Liver, Slice index 552, CT slice, Image size 512x512
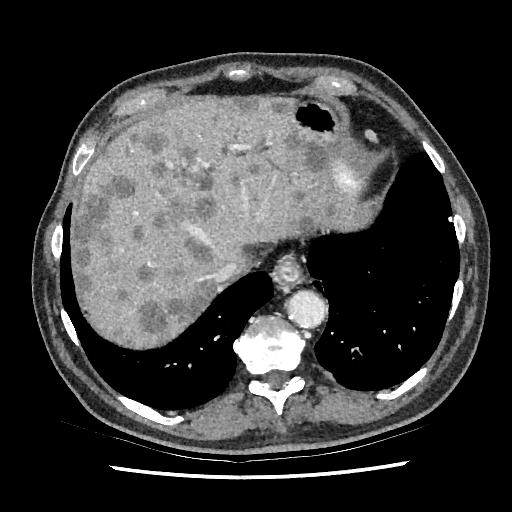

liver: (326, 148, 333, 163), (73, 98, 357, 347) | [15/20] liver lesion: (298, 216, 316, 231), (231, 98, 261, 112), (229, 173, 241, 185), (137, 280, 213, 334), (112, 325, 135, 345), (184, 237, 210, 260), (154, 195, 216, 229), (138, 265, 155, 281), (166, 266, 190, 281), (270, 100, 290, 114), (152, 151, 193, 175), (131, 129, 167, 153), (73, 174, 136, 302), (134, 225, 143, 240), (283, 128, 329, 173)